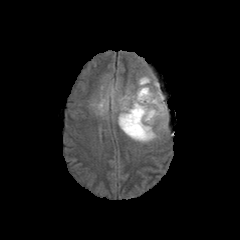
FLAIR MR image.
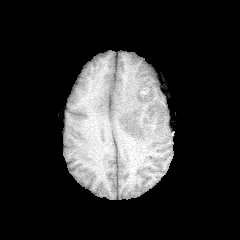
T1-weighted MR image.
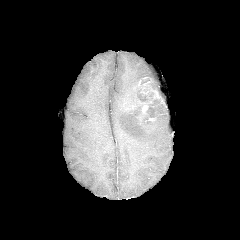
Post-contrast T1-weighted MRI of the same slice.
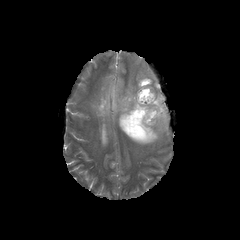
Same slice, T2-weighted MRI.
Brain
<segmentation>
  <non-enhancing_tumor_core>l=120, t=77, r=166, b=133</non-enhancing_tumor_core>
  <edema>l=93, t=84, r=168, b=143; l=124, t=85, r=135, b=95; l=151, t=82, r=165, b=105</edema>
  <enhancing_tumor>l=138, t=102, r=148, b=114</enhancing_tumor>
</segmentation>